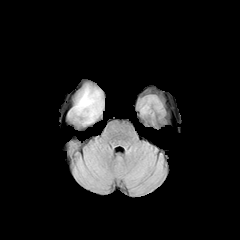
FLAIR MRI.
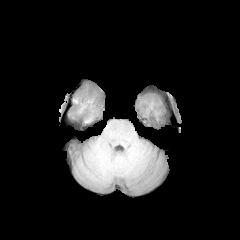
T1-weighted MRI.
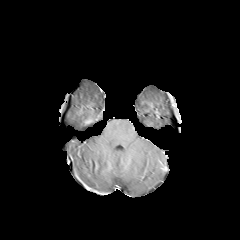
Post-contrast T1-weighted MRI.
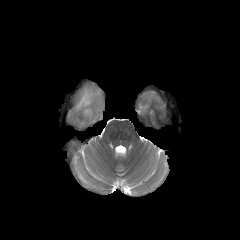
T2-weighted MR of the same slice.
non-enhancing tumor core: 78,106,96,121 | edema: 68,85,103,122